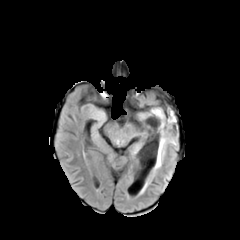
FLAIR MRI.
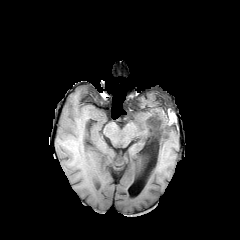
T1-weighted magnetic resonance.
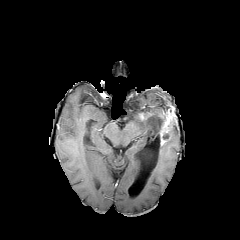
Post-contrast T1-weighted MRI.
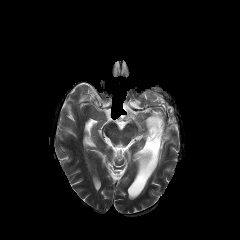
T2-weighted magnetic resonance.
Segmented structures:
• edema: left=130, top=143, right=141, bottom=152; left=138, top=104, right=161, bottom=125; left=143, top=126, right=177, bottom=191
• enhancing tumor: left=160, top=111, right=173, bottom=145
• non-enhancing tumor core: left=152, top=107, right=169, bottom=158